Field of view 360 mm wide, 1.25 mm slice spacing | CT slice

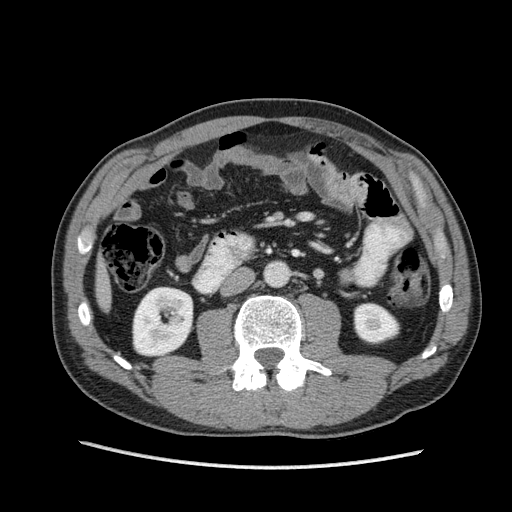
<segmentation>
  <kidney><bbox>134, 288, 192, 354</bbox>, <bbox>355, 304, 397, 341</bbox></kidney>
  <liver><bbox>95, 263, 111, 311</bbox></liver>
</segmentation>